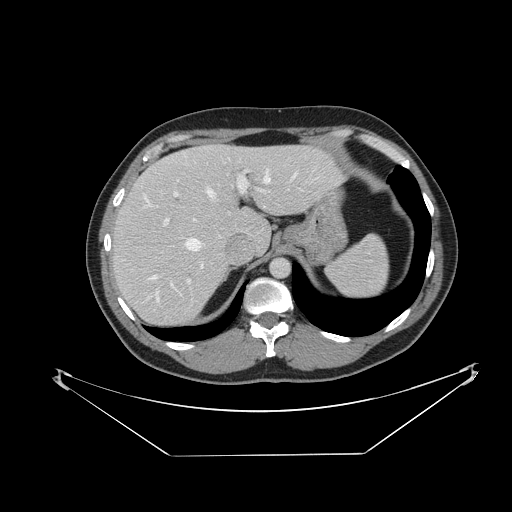 512x512 px; CT image
spleen: x1=329 y1=236 x2=388 y2=298